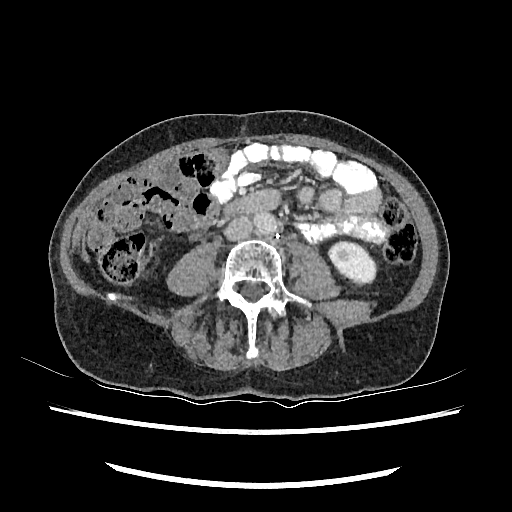
CT
The kidney is located at left=330, top=243, right=374, bottom=281.